Image width 240 mm; Image size 240x240
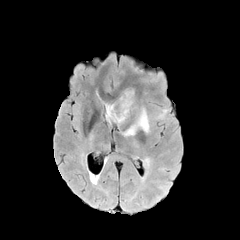
FLAIR magnetic resonance.
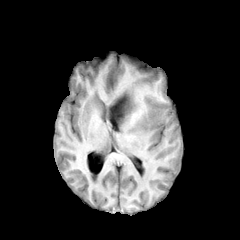
Same slice, T1-weighted magnetic resonance.
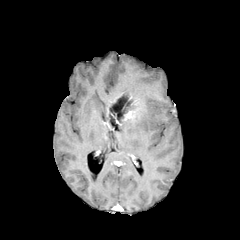
Post-contrast T1-weighted magnetic resonance.
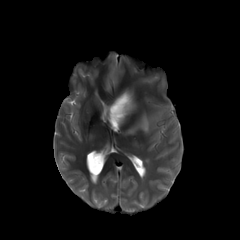
Same slice, T2-weighted MR image.
3 edema regions appear at [x1=104, y1=104, x2=111, y2=120], [x1=124, y1=110, x2=151, y2=135], [x1=156, y1=109, x2=167, y2=119]. The enhancing tumor is bounded by [x1=124, y1=110, x2=132, y2=119]. The non-enhancing tumor core appears at [x1=108, y1=96, x2=131, y2=127].